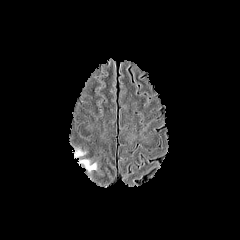
FLAIR MRI.
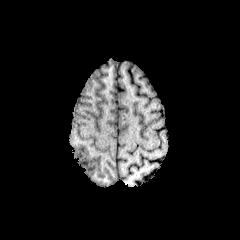
T1-weighted MR image.
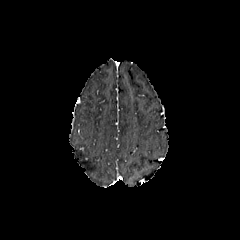
Post-contrast T1-weighted MR.
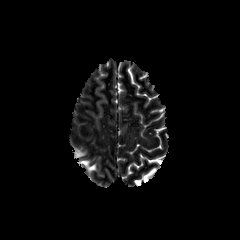
T2-weighted MR image.
2 edema regions are bounded by <box>77,159,96,172</box>, <box>72,149,85,158</box>.